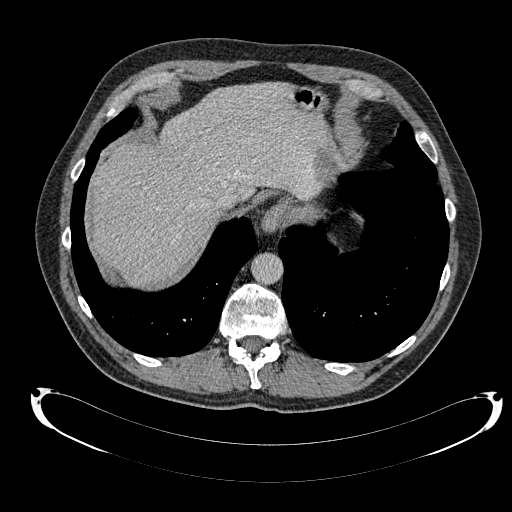 512x512. CT scan slice. The liver is located at <box>94,83,328,285</box>.